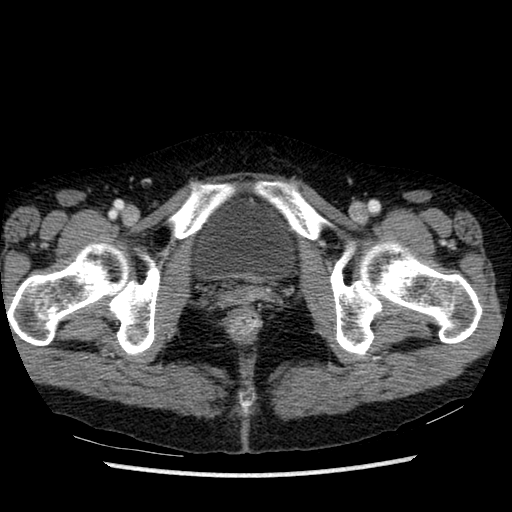

CT image
Urinary bladder = 189, 196, 301, 283.